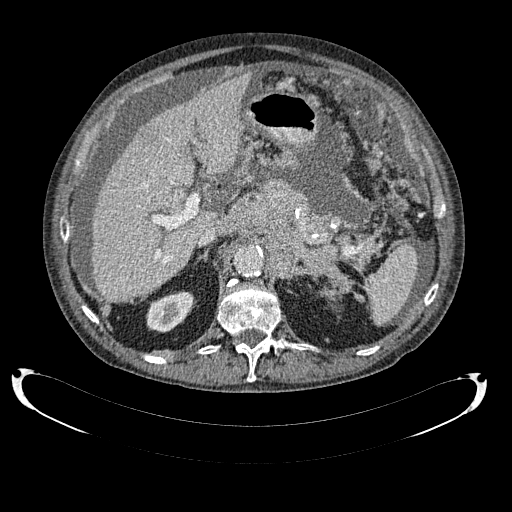
512x512 px; Computed tomography; Liver
- kidney: [x1=147, y1=292, x2=192, y2=331]
- liver: [x1=92, y1=72, x2=251, y2=302]
- liver lesion: [x1=138, y1=126, x2=149, y2=139]